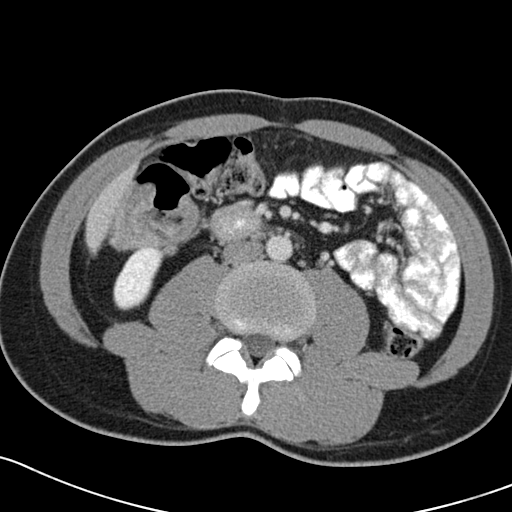

Image size 512x512, Computed tomography
Colon tumor: bounding box region(110, 183, 200, 249).